Image size 512x512 | Computed tomography

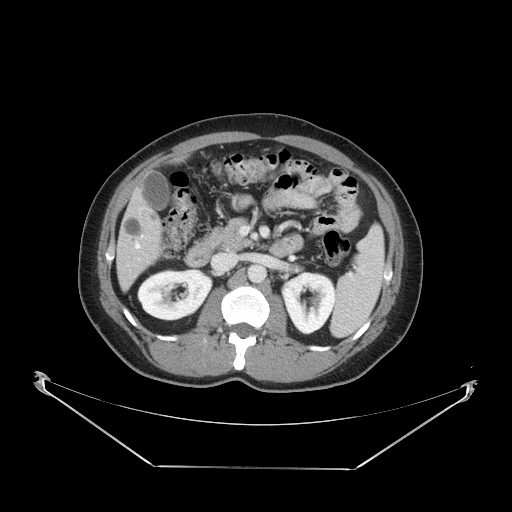
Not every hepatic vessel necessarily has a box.
Hepatic vessel — <bbox>136, 245, 139, 247</bbox>.